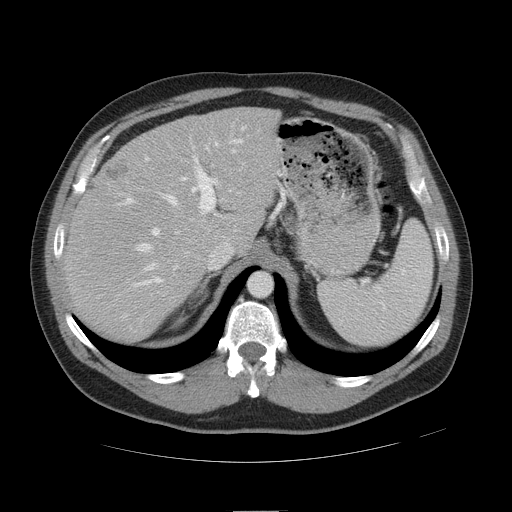 Computed tomography | Liver
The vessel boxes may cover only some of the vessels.
Hepatic vessel = x1=136 y1=244 x2=151 y2=252, x1=230 y1=139 x2=242 y2=143, x1=146 y1=263 x2=154 y2=269, x1=242 y1=127 x2=244 y2=129, x1=163 y1=195 x2=176 y2=204, x1=146 y1=157 x2=148 y2=160, x1=134 y1=277 x2=161 y2=286, x1=118 y1=198 x2=132 y2=204, x1=194 y1=156 x2=197 y2=164, x1=174 y1=265 x2=177 y2=268, x1=205 y1=146 x2=208 y2=150, x1=232 y1=150 x2=235 y2=152, x1=215 y1=142 x2=217 y2=145, x1=191 y1=167 x2=217 y2=212, x1=152 y1=228 x2=159 y2=234.
Liver tumor = x1=106 y1=167 x2=126 y2=176.